FLAIR MR image.
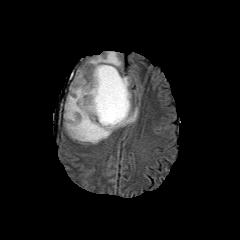
T1-weighted MR.
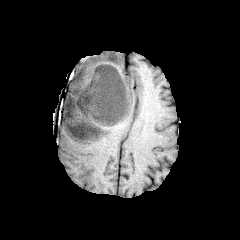
Post-contrast T1-weighted MR.
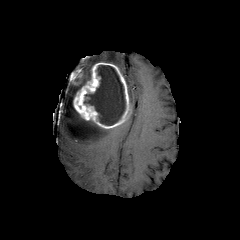
T2-weighted MRI.
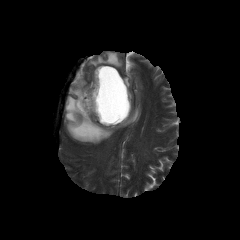
240x240.
Enhancing tumor at 73,62,131,128; 72,67,83,85.
Edema at 64,51,138,144.
Non-enhancing tumor core at 85,65,125,125.